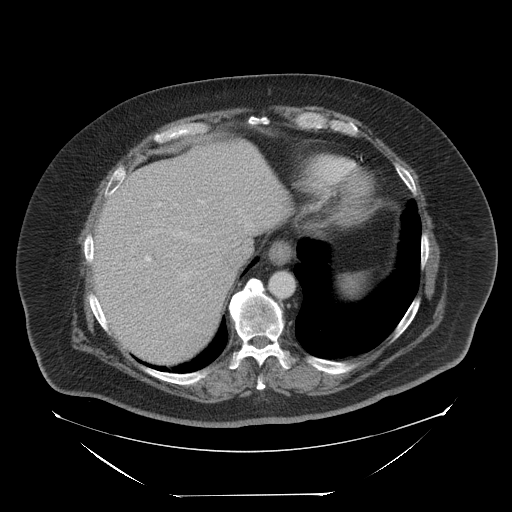

Abdomen, CT image
The spleen lies within (336,272,373,298).